CT slice
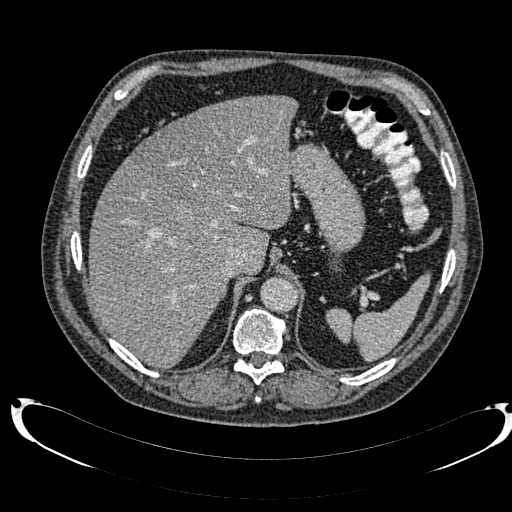

Liver: bounding box 89 95 297 368, 148 124 172 138.
Focal liver lesion: bounding box 133 100 251 207.